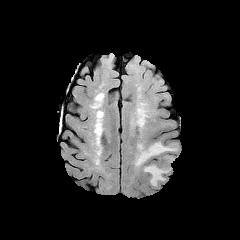
FLAIR MR.
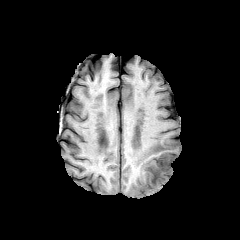
T1-weighted MR image.
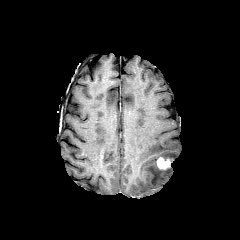
Post-contrast T1-weighted magnetic resonance.
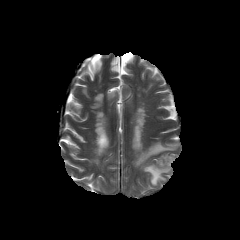
T2-weighted MR image of the same slice.
Edema: bbox(144, 165, 168, 185); bbox(135, 142, 176, 165).
Enhancing tumor: bbox(156, 157, 173, 170).